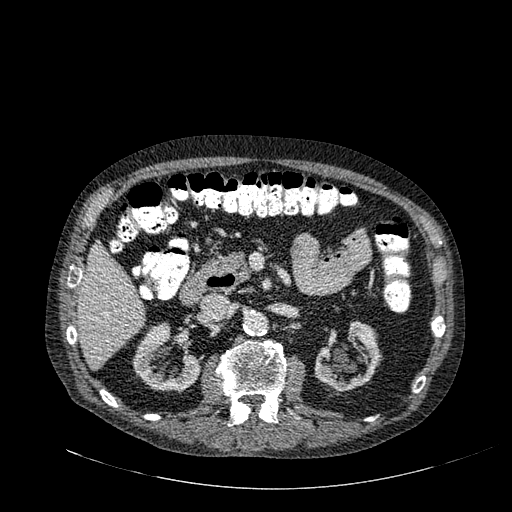 CT image, 512x512
<segmentation>
  <kidney>314:321:381:391, 132:322:200:392</kidney>
  <liver>80:240:144:369</liver>
</segmentation>